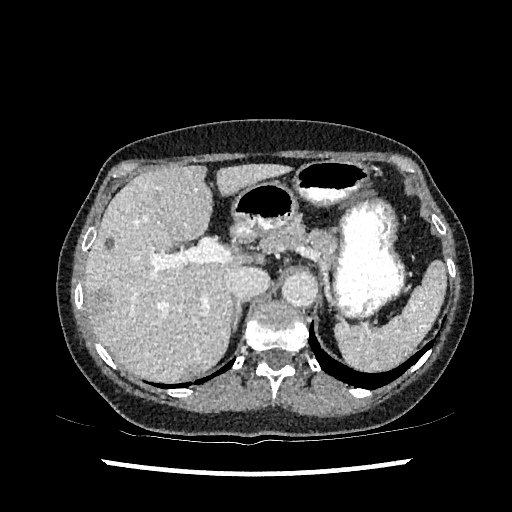
512x512. Liver. CT. Hepatic lesion at rect(105, 237, 114, 248); rect(87, 288, 111, 325).
Liver at rect(86, 166, 253, 379); rect(217, 165, 289, 195).